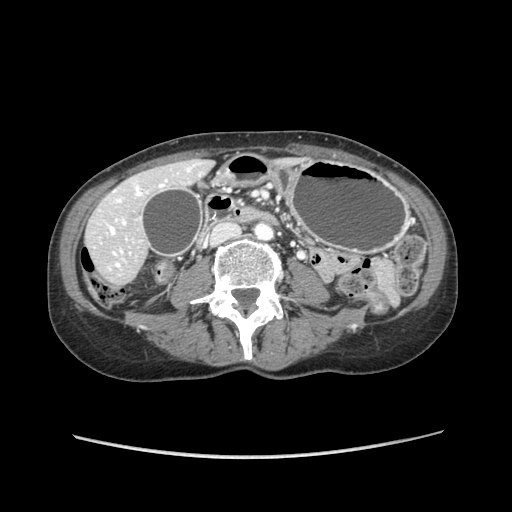
Abdomen. CT slice. 512x512. pancreas: bbox(242, 212, 263, 220)